CT.
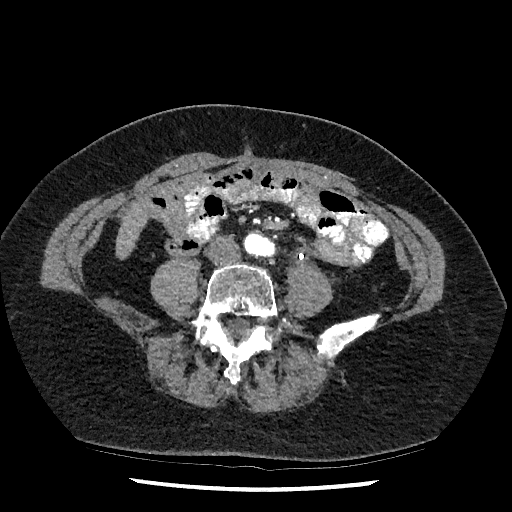
• liver: bbox=[117, 203, 147, 256]